512x512; Field of view 410x410 mm; CT

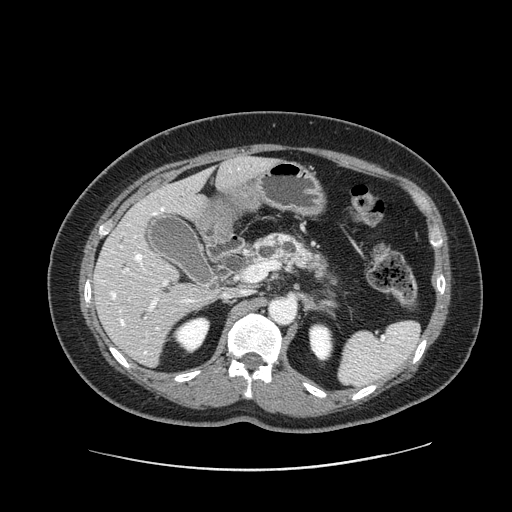
{"pancreas": ["rect(253, 234, 328, 278)"]}